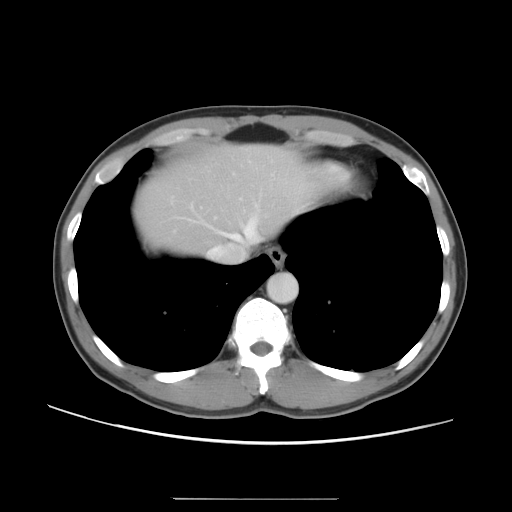 Liver; CT slice

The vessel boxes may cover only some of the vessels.
3 hepatic vessel regions appear at {"x1": 218, "y1": 200, "x2": 265, "y2": 249}, {"x1": 190, "y1": 204, "x2": 193, "y2": 208}, {"x1": 190, "y1": 219, "x2": 203, "y2": 222}.